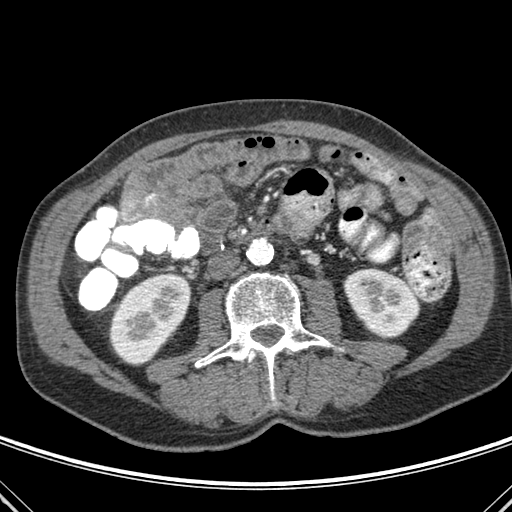
Abdomen. CT image. kidney: rect(345, 269, 418, 336); rect(111, 275, 189, 363) | bone: rect(195, 273, 333, 400)